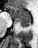

Hippocampus. 38x48 px. MRI slice.
{
  "anterior_hippocampus": [
    "[8,5,30,19]"
  ],
  "posterior_hippocampus": [
    "[17,20,30,27]"
  ]
}